CT. Abdomen. Image width 460 mm. Slice index 40.

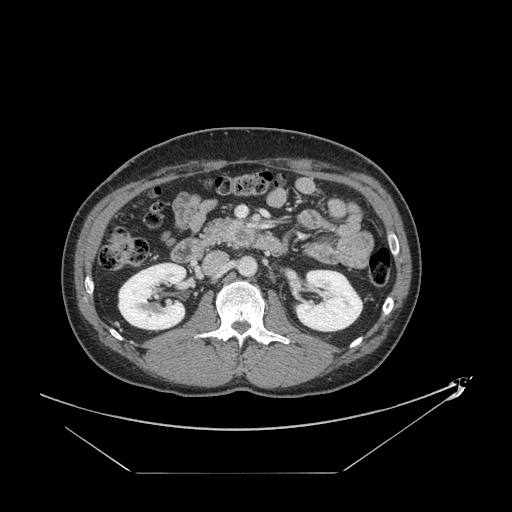
pancreas:
  - left=202, top=219, right=258, bottom=246
pancreatic_tumor:
  - left=234, top=230, right=249, bottom=240